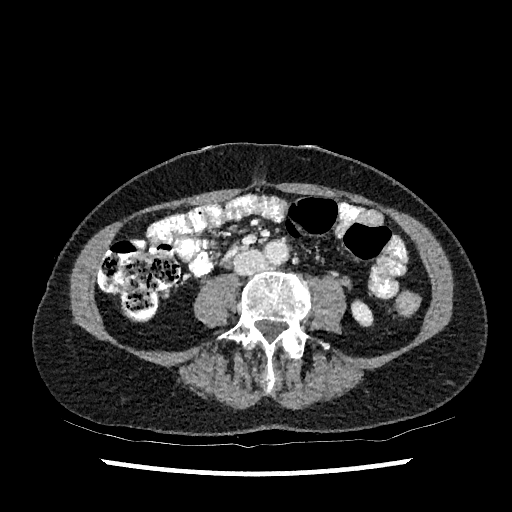 CT; Abdomen
<segmentation>
  <kidney>353 303 371 324</kidney>
</segmentation>